512x512 | Field of view 447x447 mm | CT image | Slice 18/53

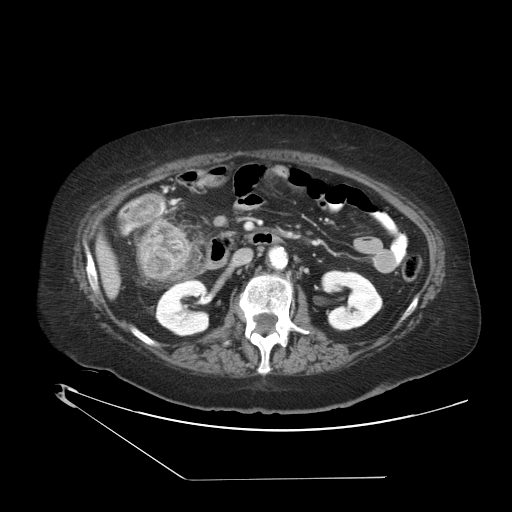

Colon tumor: 137,220,190,280; 128,198,160,222.